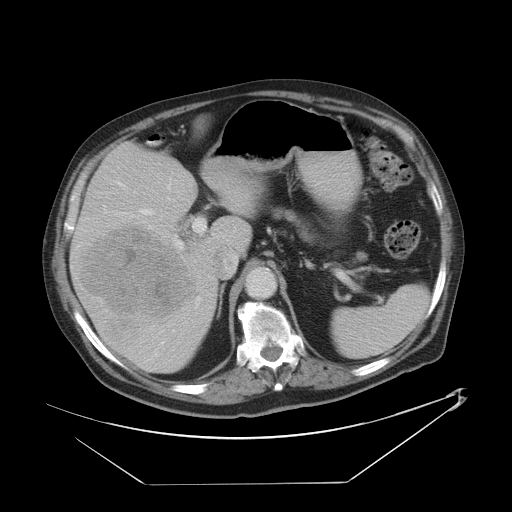
CT scan slice; 512x512
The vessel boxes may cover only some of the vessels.
The liver tumor appears at rect(77, 223, 194, 331). 11 hepatic vessel regions are bounded by rect(161, 211, 161, 215); rect(117, 182, 124, 186); rect(193, 220, 205, 231); rect(104, 211, 106, 213); rect(161, 342, 163, 343); rect(172, 330, 174, 331); rect(134, 191, 135, 192); rect(173, 235, 182, 248); rect(140, 209, 153, 214); rect(167, 197, 173, 200); rect(167, 183, 170, 189).